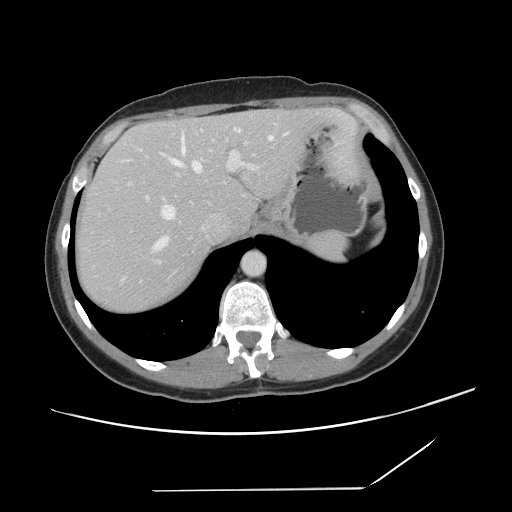

CT scan slice | Abdomen

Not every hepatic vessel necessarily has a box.
• hepatic vessel (principal 15 of 19): region(137, 148, 141, 151); region(285, 132, 288, 134); region(153, 237, 167, 250); region(122, 278, 124, 280); region(234, 128, 240, 131); region(161, 205, 174, 219); region(200, 129, 202, 130); region(161, 153, 164, 155); region(227, 151, 256, 170); region(156, 260, 160, 263); region(170, 159, 181, 166); region(182, 135, 185, 153); region(146, 196, 148, 199); region(192, 161, 201, 172); region(269, 136, 272, 139)